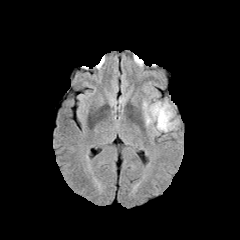
FLAIR MRI.
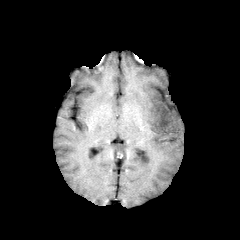
Same slice, T1-weighted MRI.
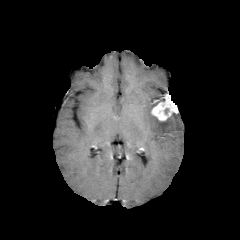
Same slice, post-contrast T1-weighted MRI.
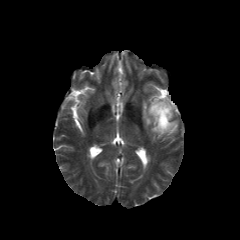
T2-weighted MRI.
240x240 px
The edema appears at x1=145 y1=113 x2=178 y2=133. The enhancing tumor is located at x1=150 y1=94 x2=177 y2=121.